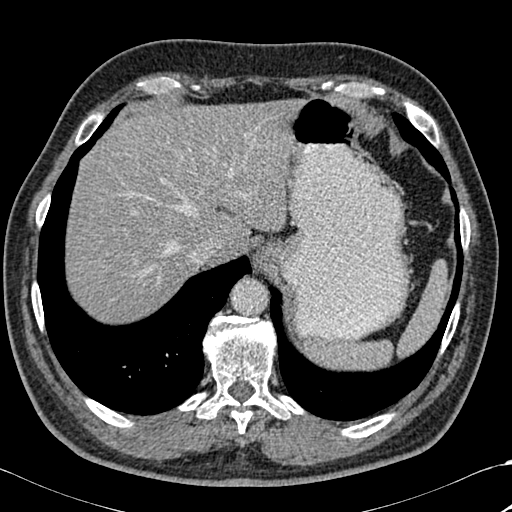
CT image

The liver is at 66 100 297 322. 3 lung regions appear at 269 186 465 420, 392 112 450 184, 37 104 251 415. 12 bone regions are bounded by 342 414 392 438, 405 102 439 145, 441 305 459 351, 460 209 464 247, 143 78 179 91, 86 399 131 427, 341 84 383 95, 75 114 102 144, 31 283 43 328, 466 214 470 247, 179 316 303 433, 36 195 50 226.